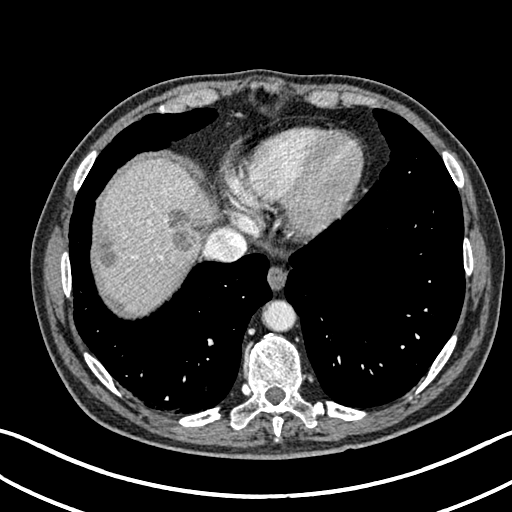 CT. 512x512 px.
Findings:
* liver: [95,159,215,311]
* hepatic lesion: [99,241,117,268], [169,231,196,251], [167,209,189,228]